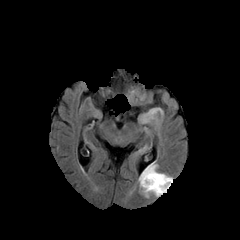
FLAIR MR image.
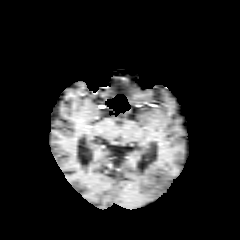
T1-weighted magnetic resonance.
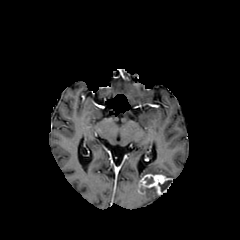
Post-contrast T1-weighted magnetic resonance.
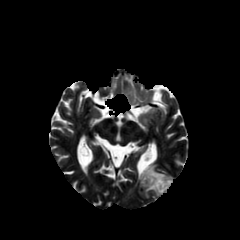
Same slice, T2-weighted MR.
Brain.
Edema: bounding box bbox(142, 189, 160, 198); bbox(137, 160, 173, 185).
Enhancing tumor: bounding box bbox(138, 174, 172, 194).
Non-enhancing tumor core: bounding box bbox(158, 180, 172, 191); bbox(145, 177, 153, 184).